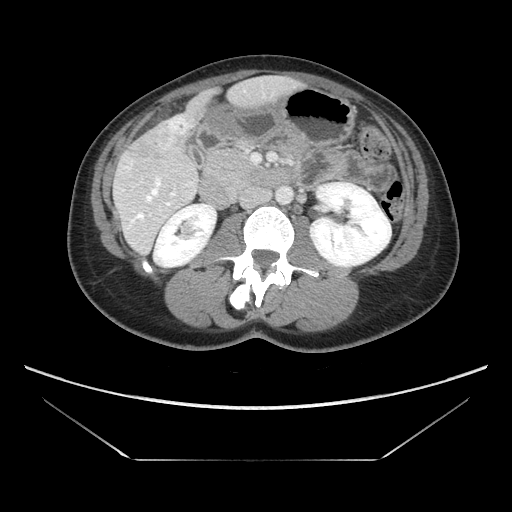

Abdomen; 512x512; CT scan slice
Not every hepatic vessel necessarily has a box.
Findings:
* liver tumor: {"x1": 160, "y1": 114, "x2": 194, "y2": 146}